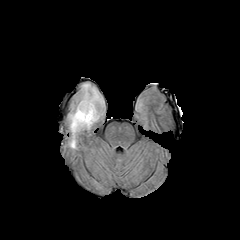
FLAIR MR image.
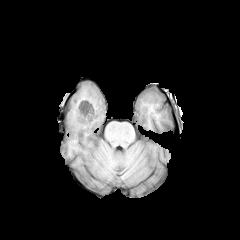
Same slice, T1-weighted MR image.
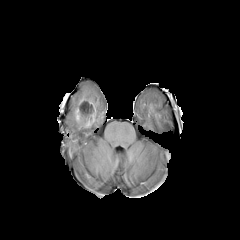
Post-contrast T1-weighted magnetic resonance of the same slice.
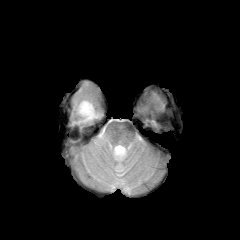
T2-weighted magnetic resonance.
Head.
Segmented structures:
- edema: bbox=[68, 84, 103, 147]
- non-enhancing tumor core: bbox=[76, 102, 99, 123]